Image width 314 mm, 512x512 px, Slice 29 of 73, CT image 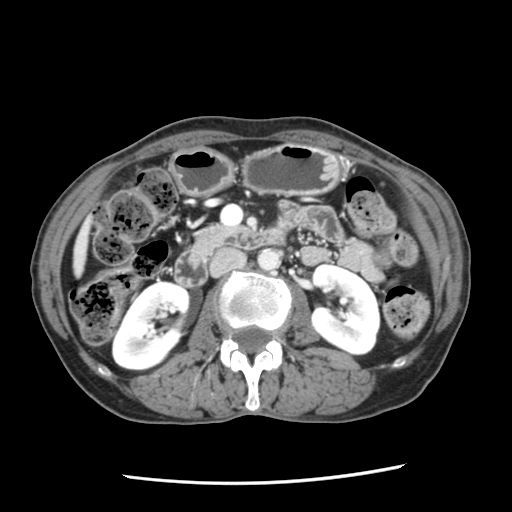
Pancreas: {"x1": 194, "y1": 224, "x2": 240, "y2": 258}.